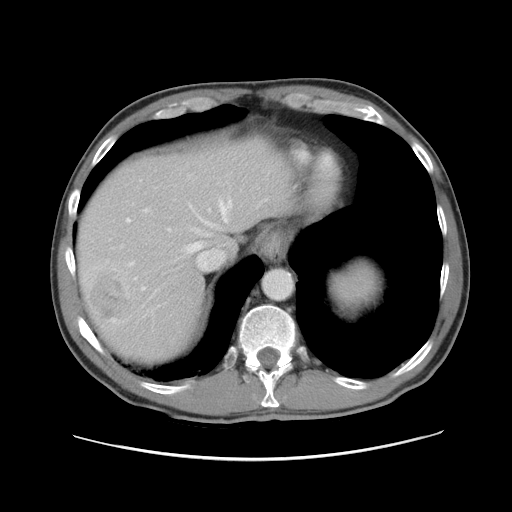

Liver | 512x512 | Computed tomography
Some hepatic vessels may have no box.
• liver tumor: x1=90, y1=276, x2=130, y2=318
• hepatic vessel: x1=208, y1=209, x2=210, y2=211; x1=199, y1=217, x2=214, y2=226; x1=191, y1=227, x2=210, y2=235; x1=134, y1=277, x2=136, y2=278; x1=142, y1=287, x2=144, y2=289; x1=196, y1=246, x2=225, y2=267; x1=187, y1=241, x2=205, y2=252; x1=129, y1=262, x2=133, y2=264; x1=144, y1=209, x2=147, y2=211; x1=219, y1=201, x2=231, y2=221; x1=127, y1=218, x2=129, y2=221; x1=168, y1=229, x2=170, y2=230